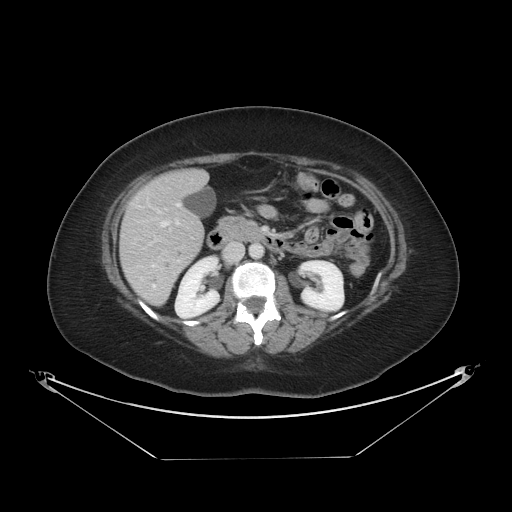 CT
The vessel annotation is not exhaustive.
hepatic_vessel:
  - l=176, t=221, r=178, b=223
  - l=153, t=285, r=154, b=286
  - l=151, t=264, r=155, b=267
  - l=177, t=204, r=179, b=205
  - l=160, t=221, r=168, b=226